CT | 512x512 px

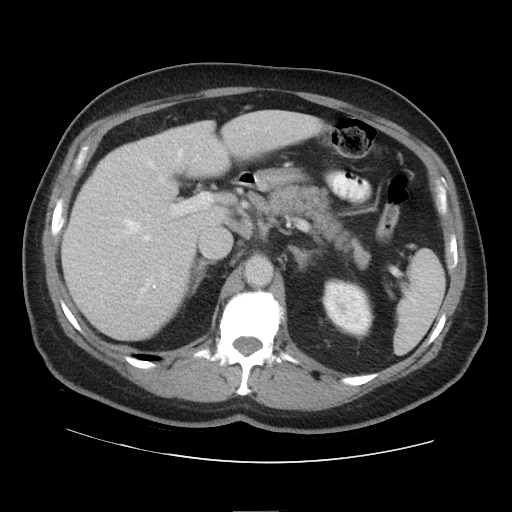
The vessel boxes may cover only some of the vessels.
Hepatic vessel: (167, 205, 179, 215).